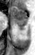 MRI slice; Medial temporal lobe

posterior hippocampus: bbox(17, 24, 25, 29) | anterior hippocampus: bbox(11, 6, 27, 23)